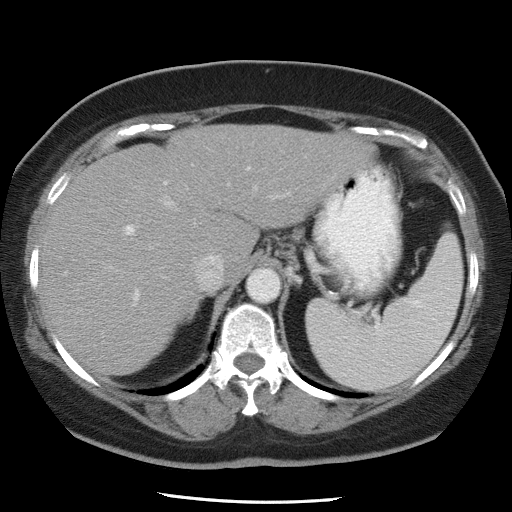

512x512, Computed tomography, Abdomen
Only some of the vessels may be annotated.
4 hepatic vessel regions are bounded by <box>126,225,132,233</box>, <box>199,256,221,285</box>, <box>248,167,249,168</box>, <box>171,204,175,208</box>.